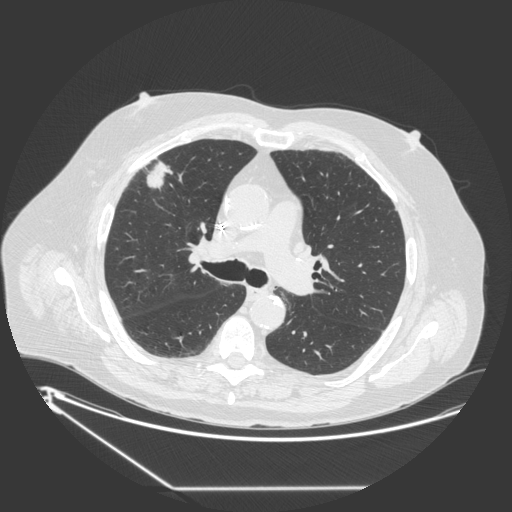

512x512. Computed tomography.
<segmentation>
  <lung_tumor>bbox=[140, 158, 173, 191]</lung_tumor>
</segmentation>